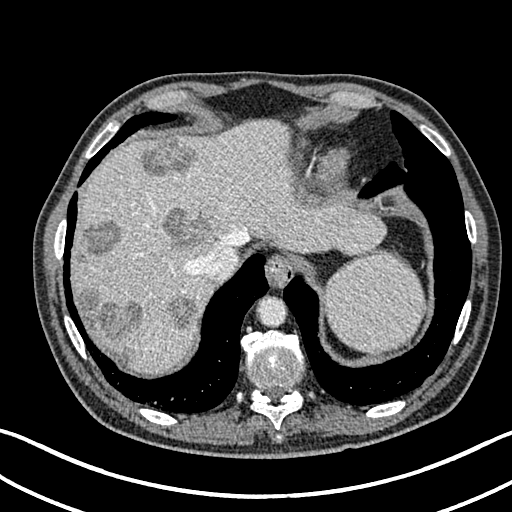

Computed tomography. Abdomen. Liver: bounding box rect(73, 120, 384, 372).
Focal liver lesion: bounding box rect(83, 222, 118, 255); rect(115, 354, 128, 366); rect(79, 291, 142, 337); rect(76, 252, 85, 260); rect(162, 208, 210, 249); rect(168, 298, 196, 329); rect(142, 139, 195, 175).